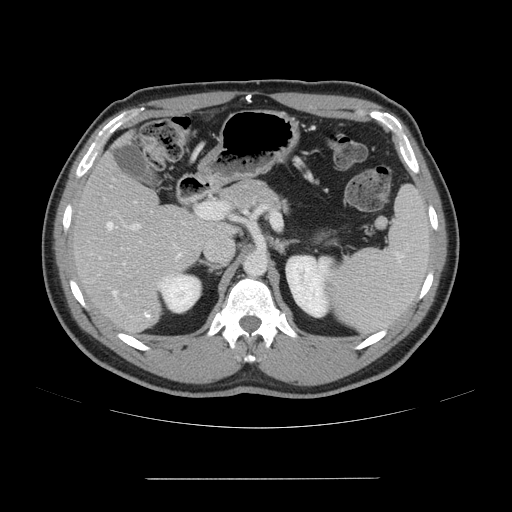 Abdomen | CT | Image size 512x512

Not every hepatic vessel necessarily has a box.
Findings:
- hepatic vessel: rect(113, 291, 116, 297); rect(124, 224, 139, 229); rect(107, 222, 116, 229); rect(123, 262, 125, 264)